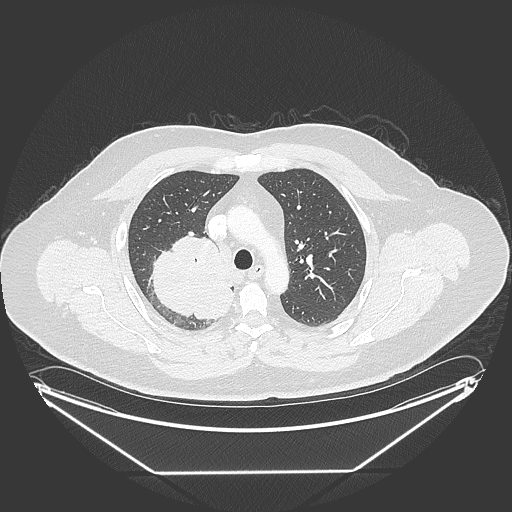
CT scan slice, Image size 512x512

Lung tumor: left=153, top=236, right=232, bottom=318.